Head; Field of view 240x240 mm
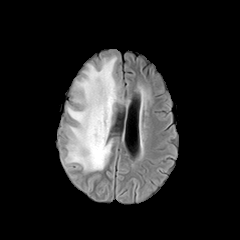
FLAIR magnetic resonance.
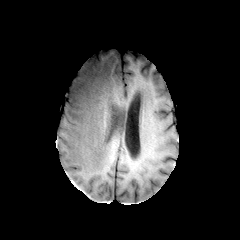
T1-weighted MRI.
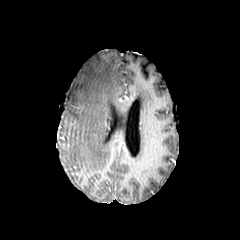
Post-contrast T1-weighted MR image.
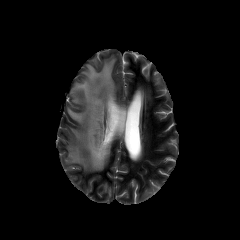
T2-weighted MR image.
Annotated regions:
- edema: x1=67, y1=57, x2=117, y2=171